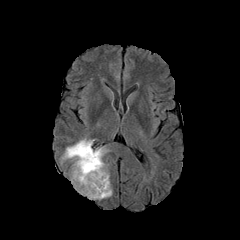
FLAIR magnetic resonance.
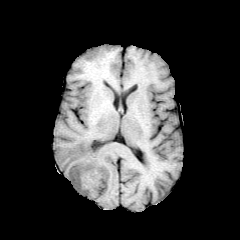
T1-weighted magnetic resonance.
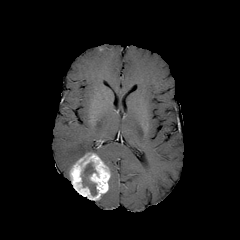
Post-contrast T1-weighted MR image of the same slice.
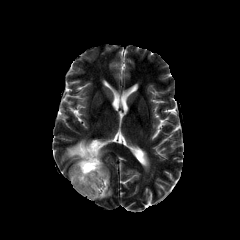
Same slice, T2-weighted MR image.
240x240. Head.
non-enhancing_tumor_core:
  - [84,163,94,177]
  - [86,183,96,195]
edema:
  - [100,179,112,199]
  - [62,138,94,162]
  - [95,147,108,160]
enhancing_tumor:
  - [69,152,109,199]